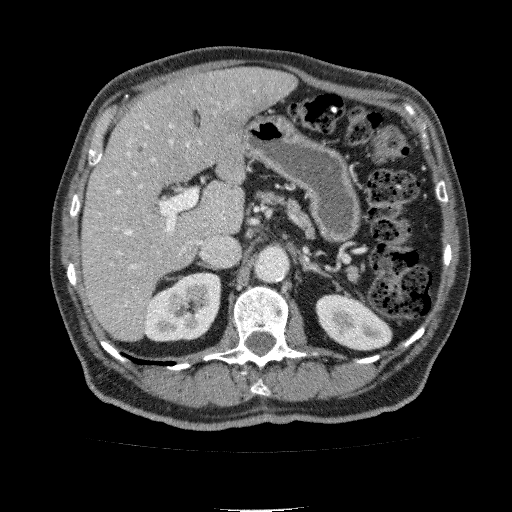 Computed tomography, Liver
<segmentation>
  <kidney>bbox(317, 295, 390, 349); bbox(144, 273, 219, 340)</kidney>
  <liver>bbox(83, 67, 296, 342)</liver>
</segmentation>